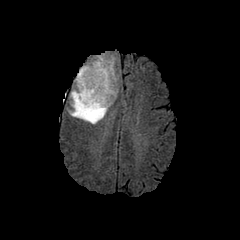
FLAIR MRI.
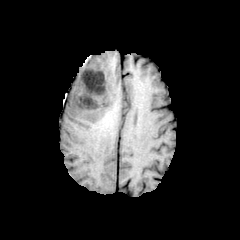
T1-weighted MRI.
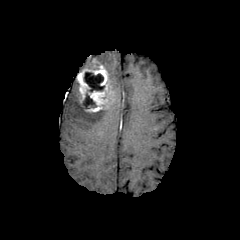
Post-contrast T1-weighted MR of the same slice.
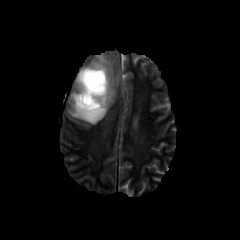
Same slice, T2-weighted magnetic resonance.
240x240 px
Enhancing tumor at x1=76, y1=59, x2=111, y2=112.
Non-enhancing tumor core at x1=80, y1=95, x2=95, y2=108; x1=84, y1=72, x2=104, y2=91.
Edema at x1=67, y1=55, x2=115, y2=125.